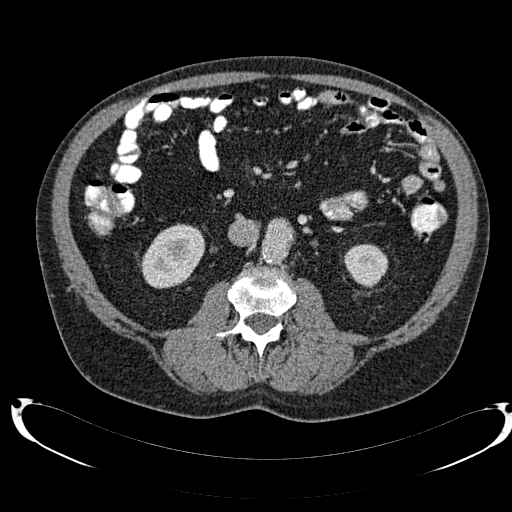

512x512 px | CT scan slice | Abdomen
<segmentation>
  <kidney>(344,244,387,286), (141,224,204,288)</kidney>
</segmentation>